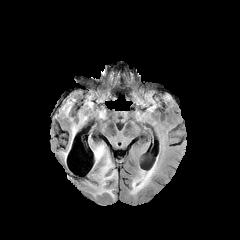
FLAIR magnetic resonance.
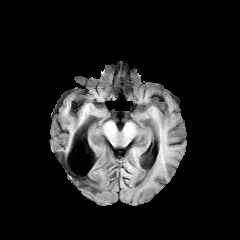
Same slice, T1-weighted magnetic resonance.
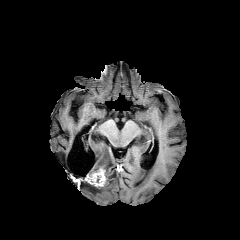
Post-contrast T1-weighted magnetic resonance of the same slice.
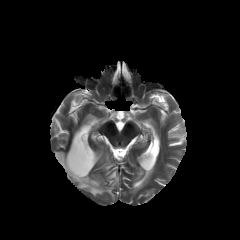
Same slice, T2-weighted MR image.
Brain
The enhancing tumor appears at 90,169,105,186. 4 edema regions are located at 69,127,79,148; 58,150,68,159; 82,144,117,197; 134,169,153,183.